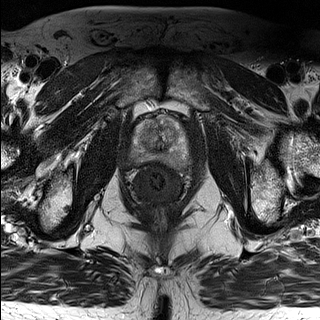
T2-weighted MR.
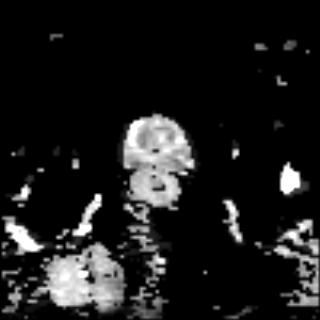
Same slice, ADC MR image.
prostate_peripheral_zone:
  - (x1=129, y1=119, x2=194, y2=164)
prostate_transition_zone:
  - (x1=141, y1=119, x2=176, y2=150)